CT slice. 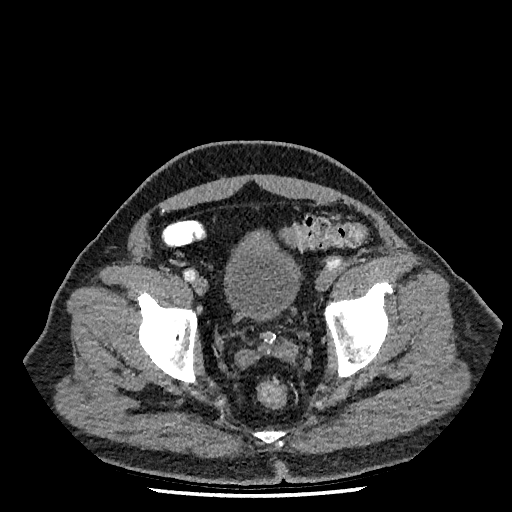

<segmentation>
  <urinary_bladder>223,228,302,322</urinary_bladder>
</segmentation>